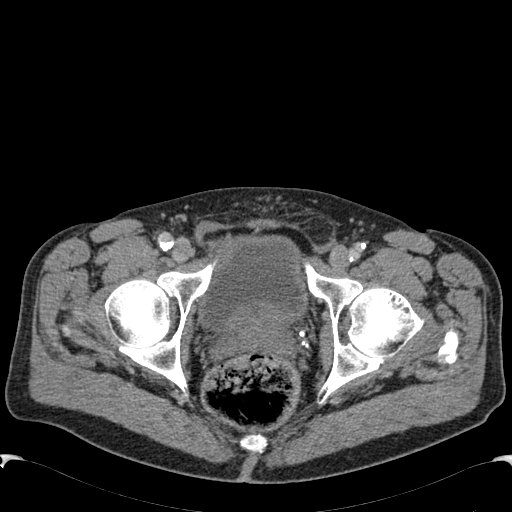
Lower abdomen | CT
The urinary bladder is bounded by l=194, t=233, r=308, b=331.